240x240; Slice 70 of 155
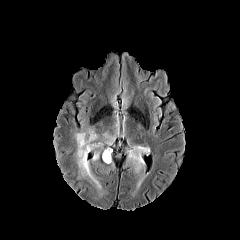
FLAIR MR.
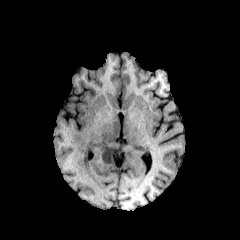
T1-weighted MR of the same slice.
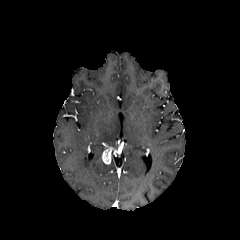
Post-contrast T1-weighted magnetic resonance.
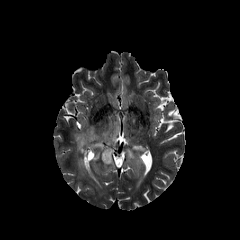
T2-weighted magnetic resonance.
2 edema regions are bounded by <box>75,130,101,188</box>, <box>127,145,148,171</box>. The enhancing tumor is located at <box>102,147,111,163</box>.